Slice 87 of 155
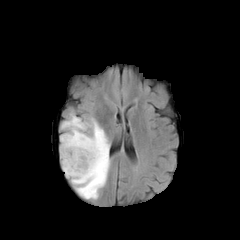
FLAIR MR.
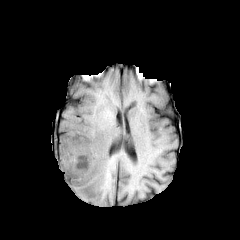
T1-weighted magnetic resonance.
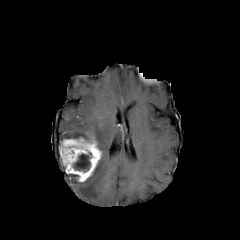
Same slice, post-contrast T1-weighted MR.
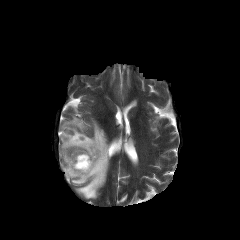
T2-weighted MRI.
Enhancing tumor — 59:136:102:185.
Edema — 60:114:109:199.
Non-enhancing tumor core — 74:154:89:169.